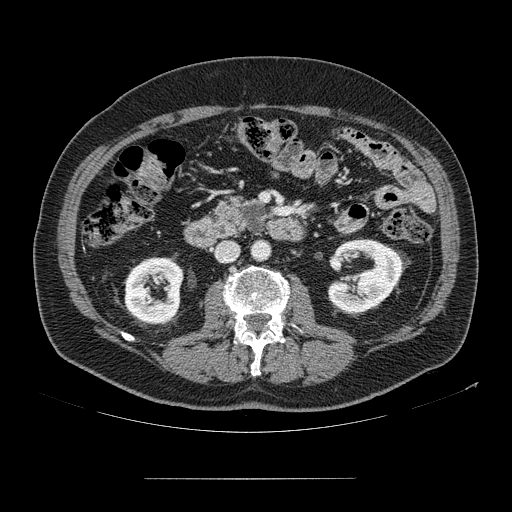 512x512; CT scan slice

The pancreatic tumor lies within (x1=240, y1=203, x2=266, y2=233). The pancreas is located at (x1=217, y1=198, x2=267, y2=238).